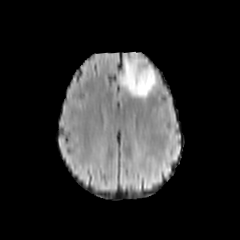
FLAIR MR.
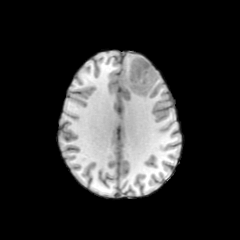
T1-weighted MR image of the same slice.
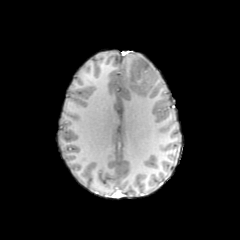
Post-contrast T1-weighted MR image of the same slice.
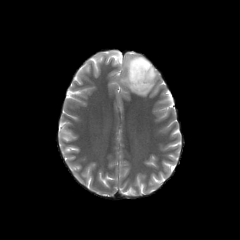
T2-weighted MR image.
Brain.
Non-enhancing tumor core = region(129, 58, 156, 96).
Edema = region(120, 53, 157, 94).